CT; Image size 512x512; Image width 381 mm; Slice 56 of 427; Pelvis

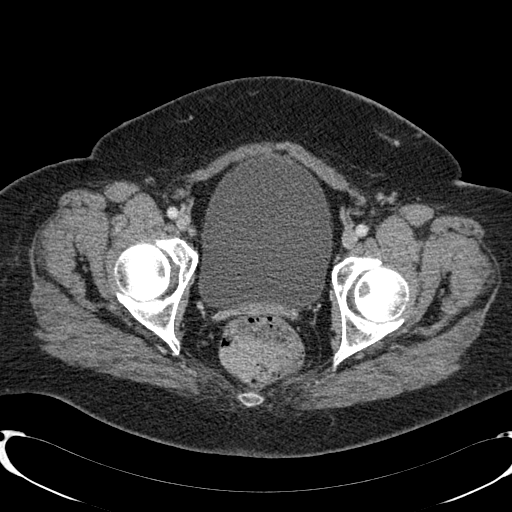

Urinary bladder at <box>199,151,331,309</box>.